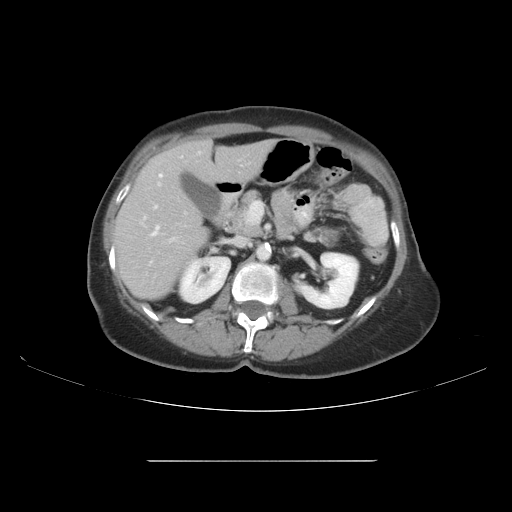

CT scan slice
Pancreatic tumor at box=[326, 231, 337, 246].
Pancreas at box=[222, 190, 264, 237]; box=[302, 227, 340, 248].